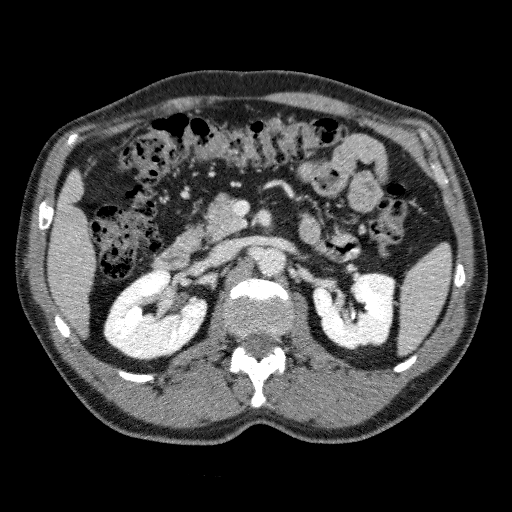
CT image. Kidney: [105,270,205,358], [314,274,393,347].
Liver: [48,169,94,336].